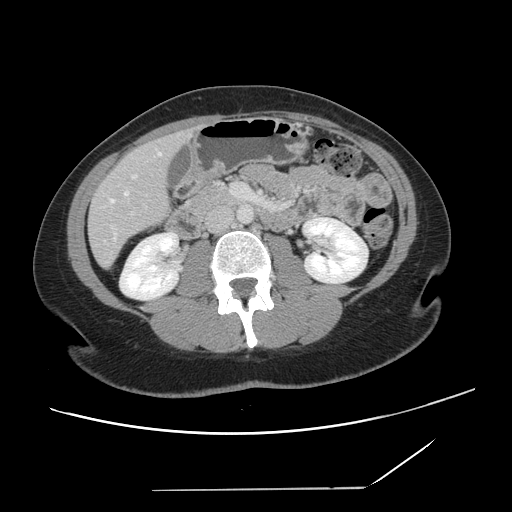
Computed tomography
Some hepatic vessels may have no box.
hepatic_vessel:
  - [158,153,160,155]
  - [131,212,132,213]
  - [125,191,128,195]
  - [111,225,113,227]
  - [132,175,136,178]
  - [113,232,115,241]
  - [110,199,113,202]